FLAIR MR image.
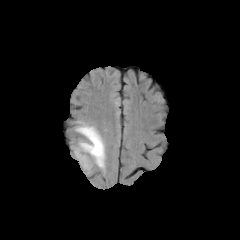
T1-weighted MR image.
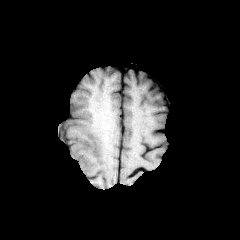
Post-contrast T1-weighted MR.
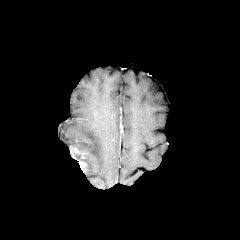
T2-weighted MRI.
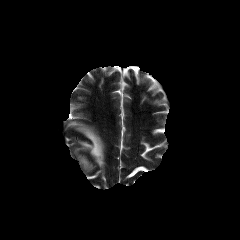
Brain.
The edema lies within [77,125,104,167].